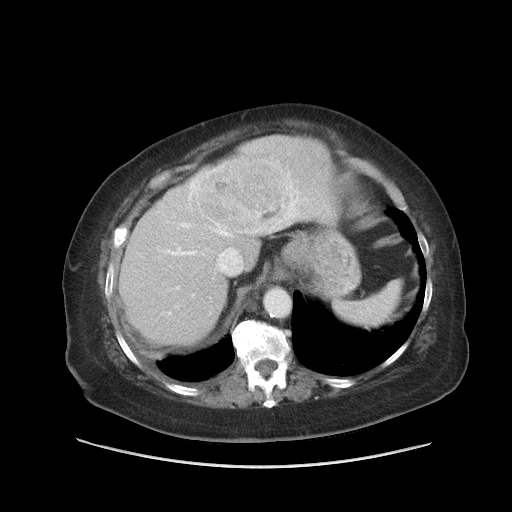 Liver. CT image. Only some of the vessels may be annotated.
3 hepatic vessel regions appear at [176, 226, 192, 228], [180, 249, 195, 254], [218, 254, 221, 261]. The liver tumor is at [195, 155, 298, 232].